CT image, 512x512 px 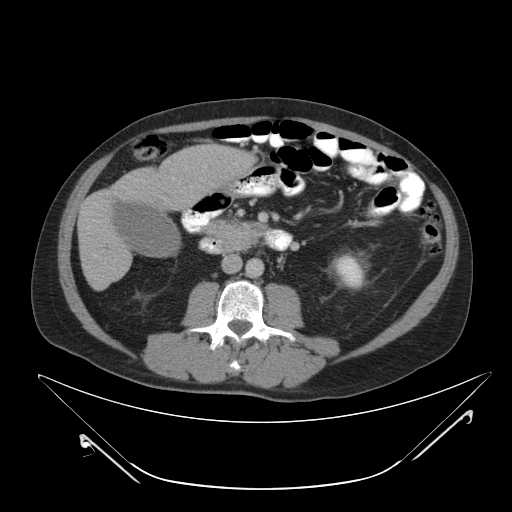

Pancreas = left=204, top=216, right=267, bottom=252.